Image size 512x512, CT image, Slice index 518

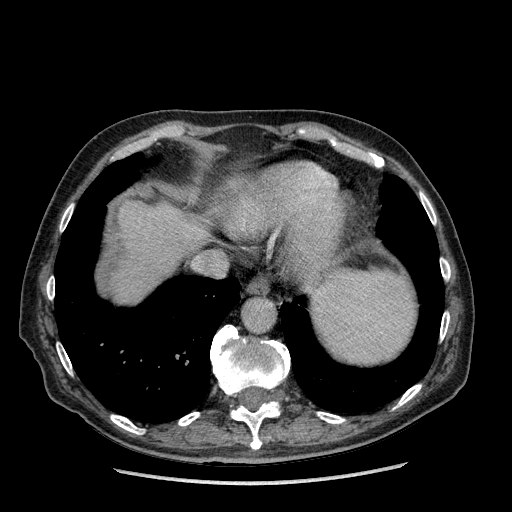

Segmented structures:
• liver: [109,203,206,301]